512x512. Field of view 446 mm wide, 2.50 mm slice spacing. CT.
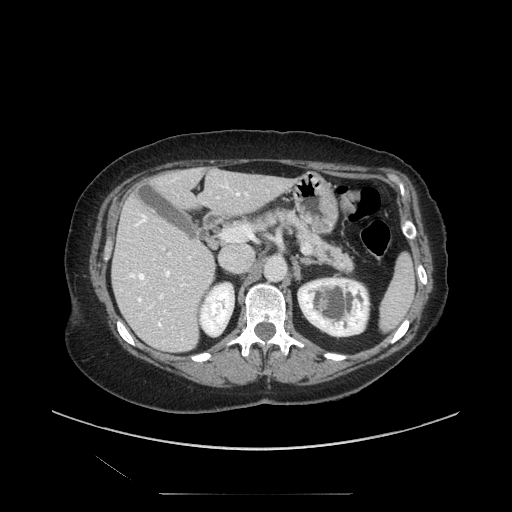
The pancreas is bounded by x1=236, y1=208, x2=354, y2=272.